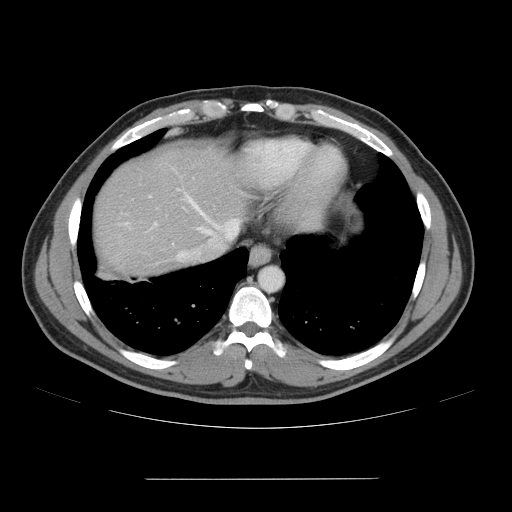 Computed tomography
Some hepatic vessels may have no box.
hepatic vessel: (x1=199, y1=227, x2=213, y2=234), (x1=177, y1=189, x2=180, y2=190), (x1=120, y1=222, x2=129, y2=228), (x1=213, y1=223, x2=219, y2=228), (x1=189, y1=198, x2=206, y2=218), (x1=151, y1=223, x2=156, y2=228)